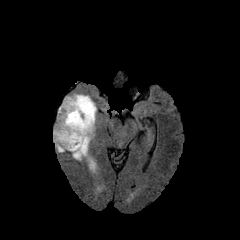
FLAIR magnetic resonance.
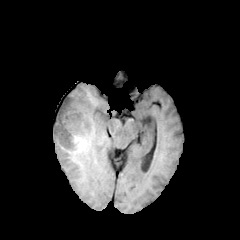
Same slice, T1-weighted MR.
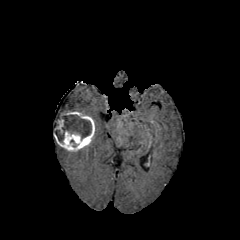
Same slice, post-contrast T1-weighted MRI.
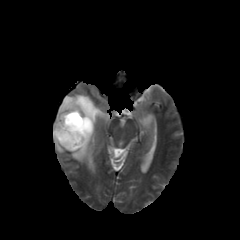
T2-weighted magnetic resonance.
Head
Enhancing tumor at 53:111:94:150.
Non-enhancing tumor core at 53:114:91:142, 59:100:81:112.
Edema at 53:135:97:173, 60:92:100:143.